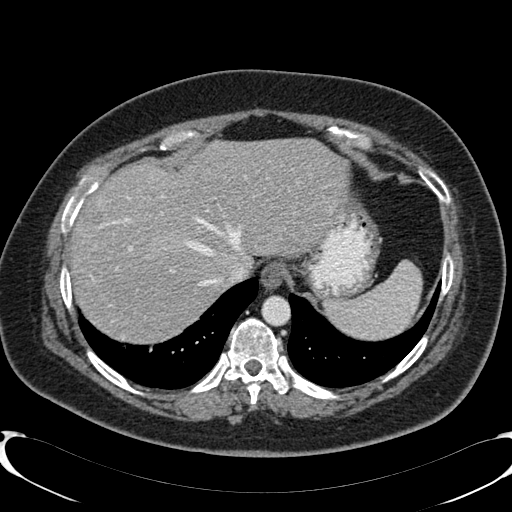
CT image. Abdomen.

<segmentation>
  <hepatic_lesion>{"x1": 89, "y1": 267, "x2": 102, "y2": 279}</hepatic_lesion>
  <liver>{"x1": 69, "y1": 138, "x2": 347, "y2": 341}</liver>
</segmentation>